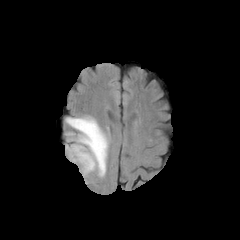
FLAIR MRI.
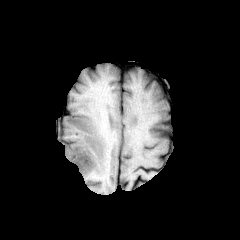
T1-weighted MR image.
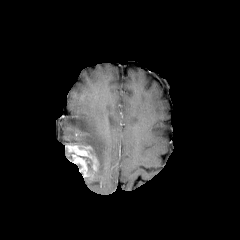
Post-contrast T1-weighted magnetic resonance.
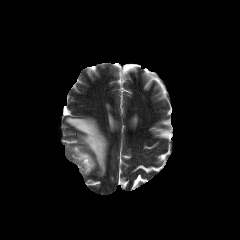
T2-weighted MRI.
Brain, Image size 240x240
Edema = <bbox>66, 117, 107, 175</bbox>.
Enhancing tumor = <bbox>65, 144, 96, 176</bbox>.